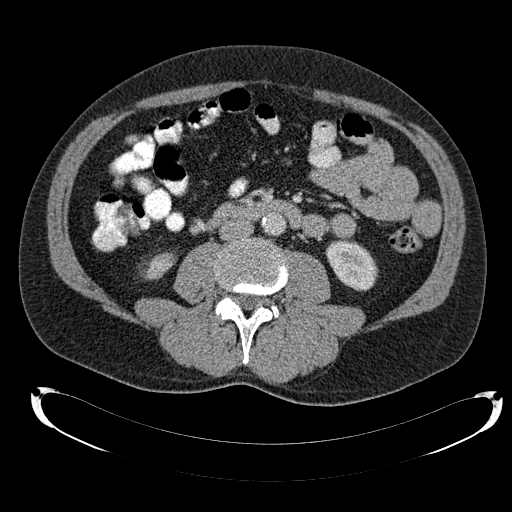
Computed tomography, Abdomen

2 kidney regions are bounded by <bbox>147, 254, 171, 278</bbox>, <bbox>327, 241, 375, 289</bbox>.